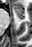
Image size 32x47; MR image

anterior hippocampus: [14,5,24,18]